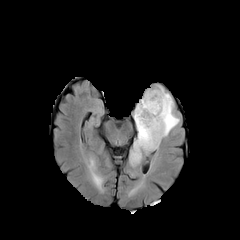
FLAIR MR.
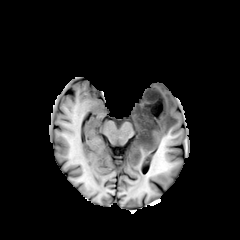
T1-weighted MR image.
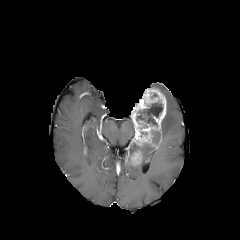
Post-contrast T1-weighted MR.
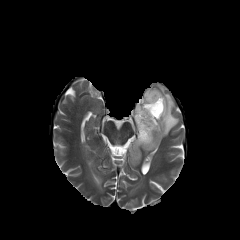
T2-weighted MR of the same slice.
Image size 240x240 | Head
The enhancing tumor appears at box(132, 88, 166, 146). 2 non-enhancing tumor core regions are located at box(143, 102, 162, 126); box(136, 112, 146, 121). The edema is at box(130, 84, 179, 154).